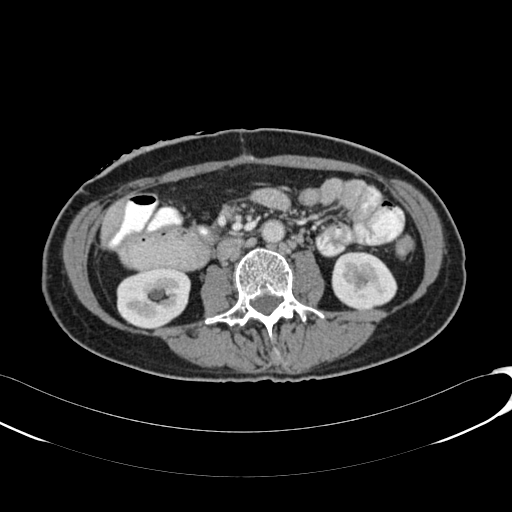

CT; Abdomen
liver:
  - 100 200 125 242
kidney:
  - 333 253 395 308
  - 118 268 185 327